Brain
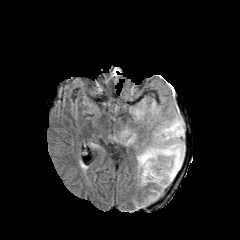
FLAIR MR image.
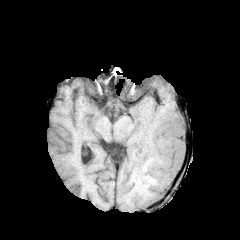
Same slice, T1-weighted MRI.
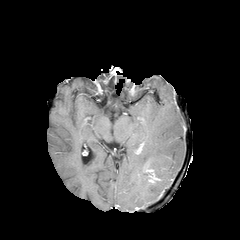
Post-contrast T1-weighted magnetic resonance.
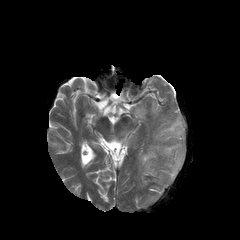
T2-weighted MR image.
2 edema regions are bounded by region(138, 141, 185, 189); region(158, 116, 184, 141).